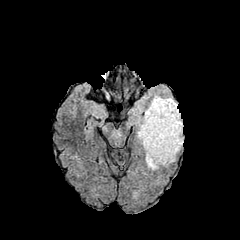
FLAIR MRI.
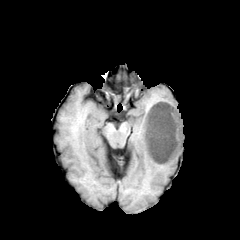
Same slice, T1-weighted MR image.
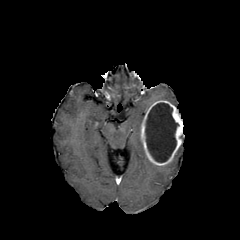
Post-contrast T1-weighted magnetic resonance of the same slice.
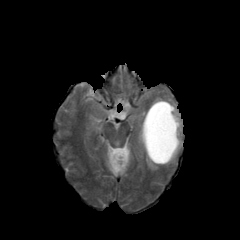
T2-weighted magnetic resonance of the same slice.
240x240 px, Brain
Enhancing tumor at [140, 100, 184, 165].
Non-enhancing tumor core at [146, 103, 177, 162].
Edema at [136, 107, 159, 170], [150, 94, 177, 107].